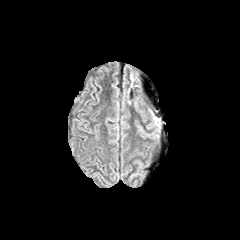
FLAIR MR image.
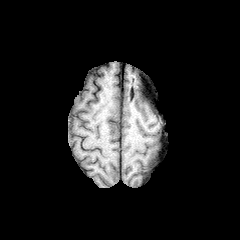
Same slice, T1-weighted MR.
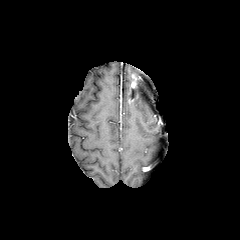
Same slice, post-contrast T1-weighted MRI.
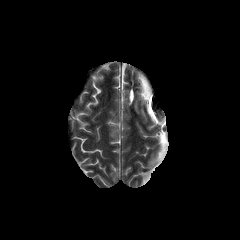
T2-weighted MR of the same slice.
edema:
  - box(150, 110, 159, 126)